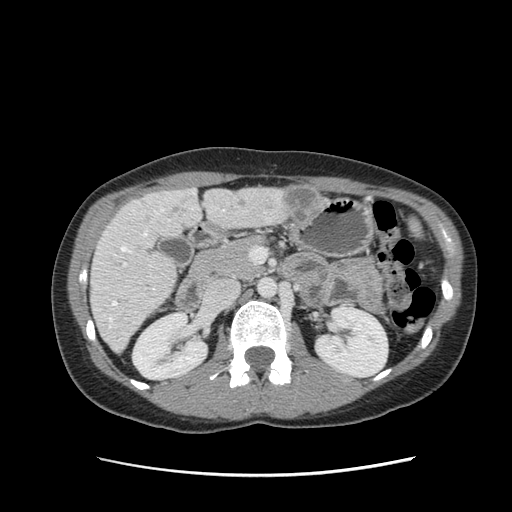 Computed tomography
pancreas: (192,236,265,281)